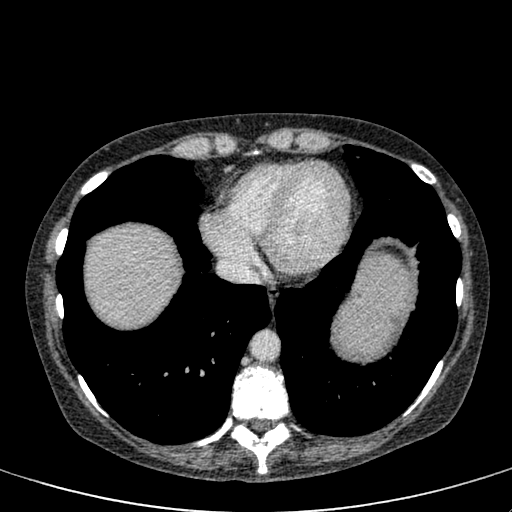
Image size 512x512; Abdomen; CT slice
Annotated regions:
* liver: rect(86, 227, 178, 325)